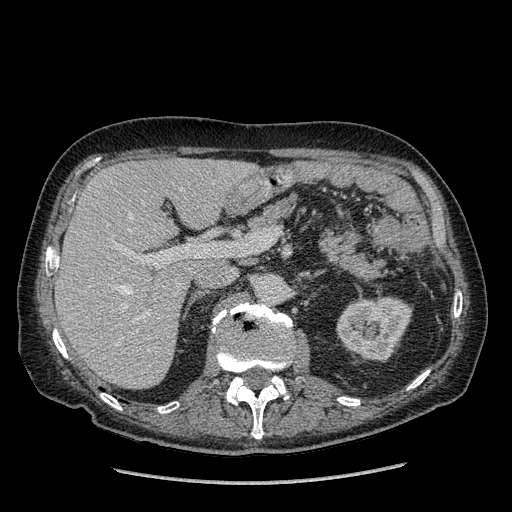

Computed tomography | Liver
- kidney: 336,297,411,360
- liver: 55,158,257,389